Head. Image size 240x240.
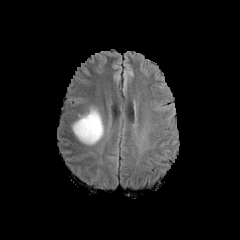
FLAIR MR image.
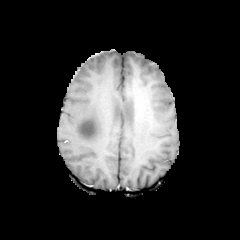
T1-weighted MR image of the same slice.
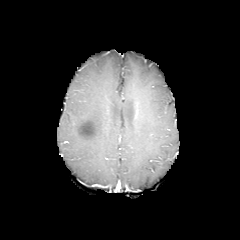
Post-contrast T1-weighted magnetic resonance.
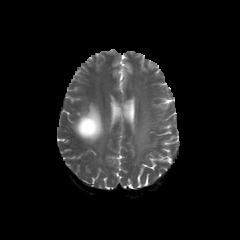
T2-weighted MR.
Edema: bounding box 71,105,105,144.
Non-enhancing tumor core: bounding box 82,123,93,134.